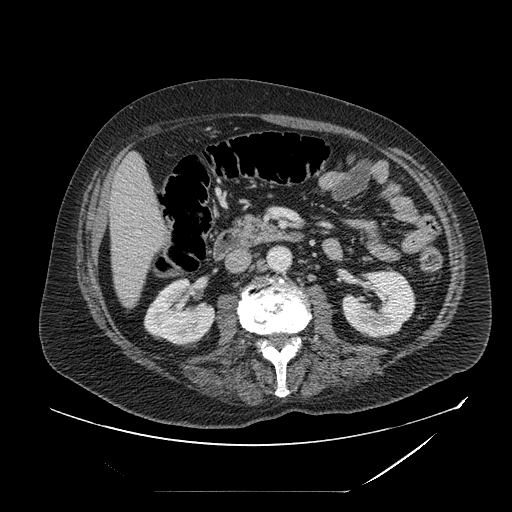
512x512 | Abdomen | Computed tomography
pancreas: (232,215,272,239)